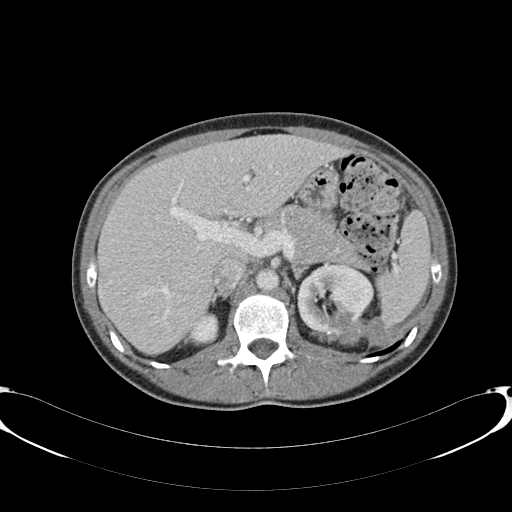 Image size 512x512 | CT slice

Annotated regions:
* liver: <box>97,135,349,354</box>
* kidney: <box>193,317,215,340</box>, <box>298,264,372,344</box>